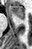 MRI slice
anterior hippocampus: bbox(9, 6, 24, 19)